CT scan slice. 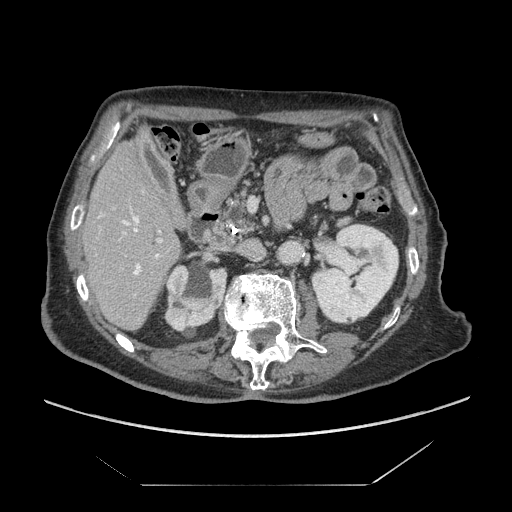
Pancreas = 219 186 264 243, 304 211 357 236.